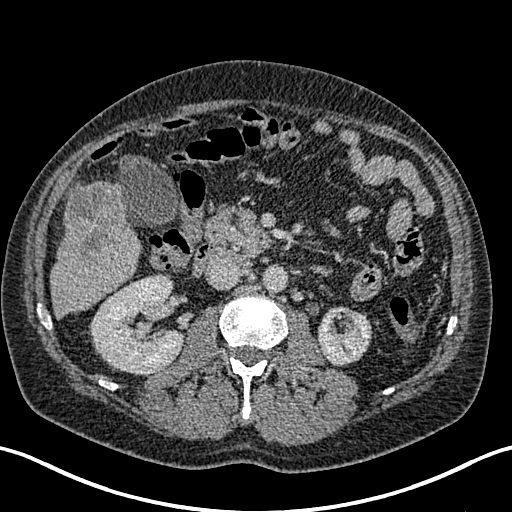

512x512; CT
liver:
  - <bbox>50, 182, 139, 317</bbox>
kidney:
  - <bbox>91, 276, 182, 374</bbox>
  - <bbox>319, 308, 370, 364</bbox>
liver_lesion:
  - <bbox>66, 185, 118, 261</bbox>